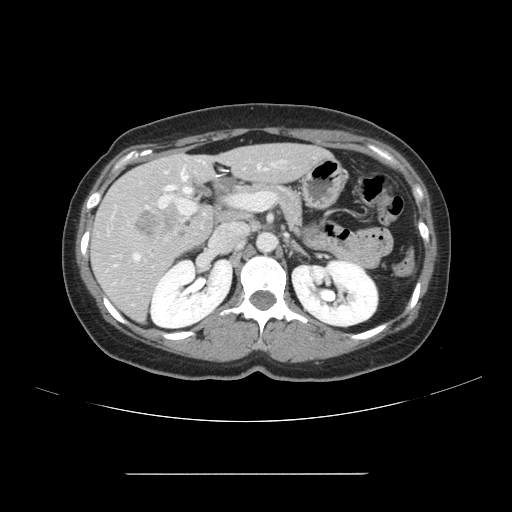
Computed tomography. Liver.

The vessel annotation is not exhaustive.
Hepatic vessel — {"x1": 271, "y1": 163, "x2": 274, "y2": 165}, {"x1": 199, "y1": 160, "x2": 201, "y2": 161}, {"x1": 146, "y1": 206, "x2": 147, "y2": 208}, {"x1": 133, "y1": 254, "x2": 139, "y2": 260}, {"x1": 258, "y1": 165, "x2": 260, "y2": 169}, {"x1": 180, "y1": 167, "x2": 186, "y2": 180}, {"x1": 202, "y1": 162, "x2": 204, "y2": 163}.
Liver tumor — {"x1": 136, "y1": 212, "x2": 172, "y2": 238}.